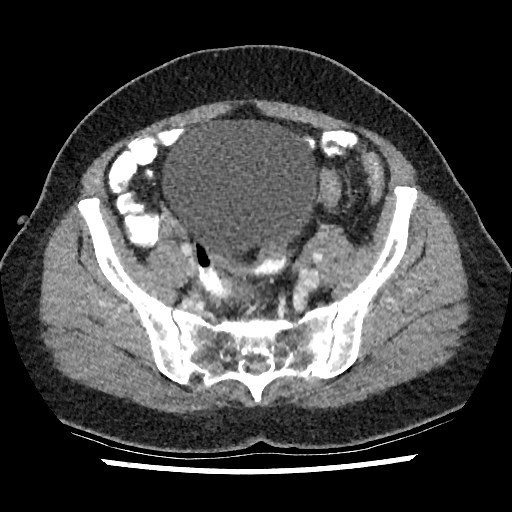

Pelvis; CT scan slice; Image size 512x512

Annotated regions:
• urinary bladder: region(162, 120, 318, 263)